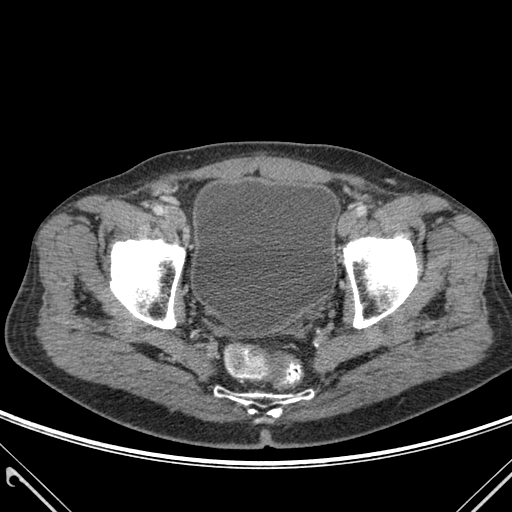
CT. Pelvis.

Bone: {"x1": 110, "y1": 239, "x2": 184, "y2": 328}, {"x1": 214, "y1": 388, "x2": 313, "y2": 404}, {"x1": 267, "y1": 408, "x2": 281, "y2": 417}, {"x1": 343, "y1": 235, "x2": 417, "y2": 328}.
Urinary bladder: {"x1": 193, "y1": 181, "x2": 338, "y2": 321}.